FLAIR MR.
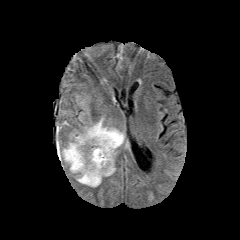
T1-weighted MR image.
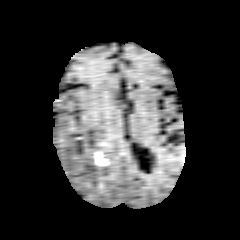
Post-contrast T1-weighted MR image.
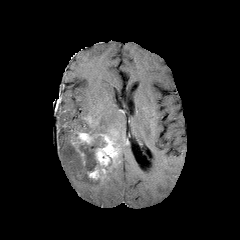
T2-weighted magnetic resonance.
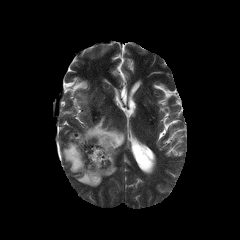
Non-enhancing tumor core at 90,132,107,143.
Enhancing tumor at 96,132,119,165; 77,132,92,142; 88,168,99,178.
Edema at 75,99,86,107; 58,136,116,187; 78,112,125,137.